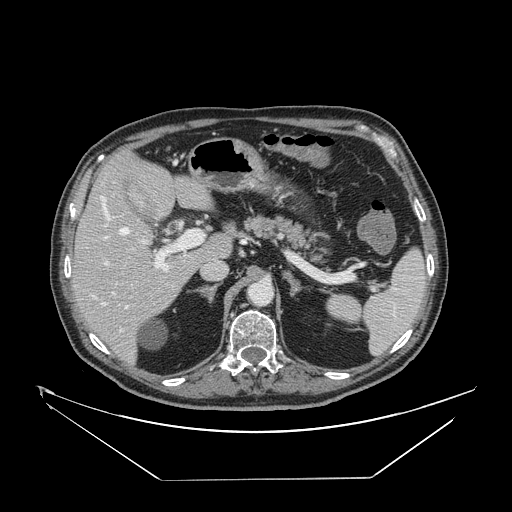 CT scan slice | 512x512 px
The pancreas is bounded by 220:211:333:268.